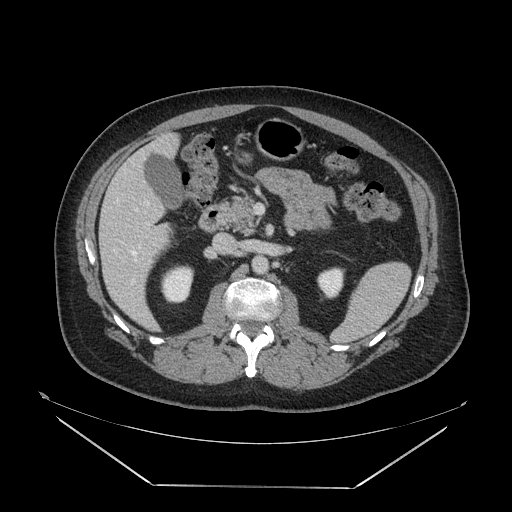 Abdomen. Computed tomography.
{
  "pancreas": [
    "<bbox>227, 201, 251, 227</bbox>"
  ]
}